Field of view 404 mm wide, 1.50 mm slice spacing | Computed tomography | Abdomen 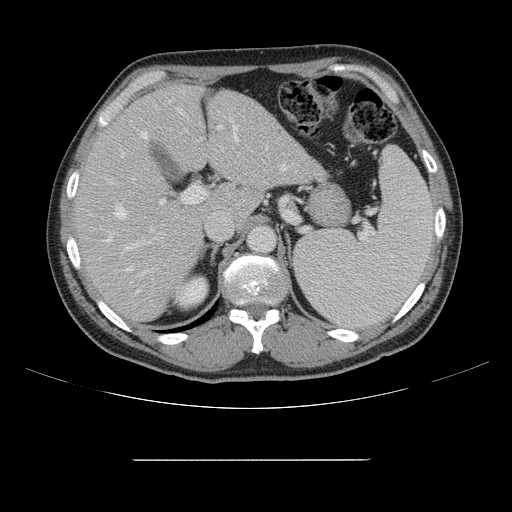 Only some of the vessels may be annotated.
The most prominent 15 hepatic vessel regions (of 17) appear at 281 164 287 170, 104 235 111 243, 183 185 207 203, 107 180 112 183, 177 108 183 113, 124 243 138 250, 121 253 122 256, 150 227 153 231, 217 126 222 129, 136 291 138 293, 233 125 237 140, 159 199 164 203, 121 150 124 156, 115 204 126 217, 126 267 131 271.